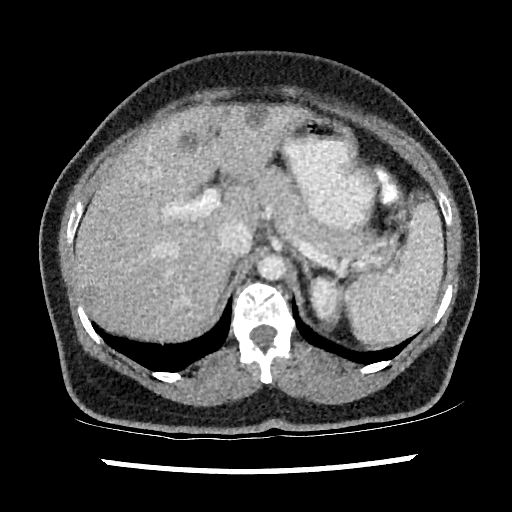

Image size 512x512. CT image.

Liver — x1=75, y1=103, x2=302, y2=339.
Kidney — x1=313, y1=279, x2=336, y2=316.
Liver lesion — x1=245, y1=105, x2=267, y2=126; x1=79, y1=287, x2=97, y2=311; x1=181, y1=131, x2=198, y2=149; x1=217, y1=107, x2=229, y2=121.